Head; Slice index 97; Field of view 240 mm wide, 1.00 mm slice spacing
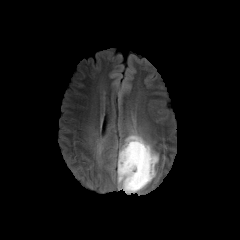
FLAIR MR image.
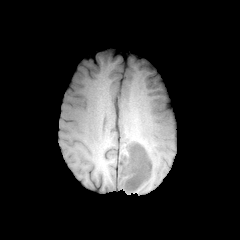
T1-weighted MR.
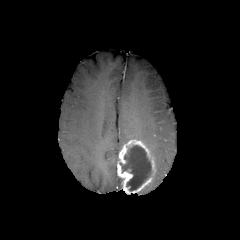
Post-contrast T1-weighted MRI.
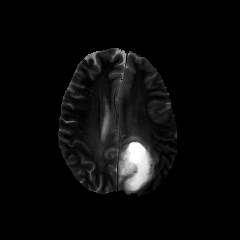
T2-weighted MR of the same slice.
Edema: bounding box rect(119, 125, 159, 168).
Non-enhancing tumor core: bounding box rect(122, 144, 151, 190).
Enhancing tumor: bounding box rect(117, 140, 155, 194).